CT slice; Slice 15 of 51; Field of view 429x429 mm

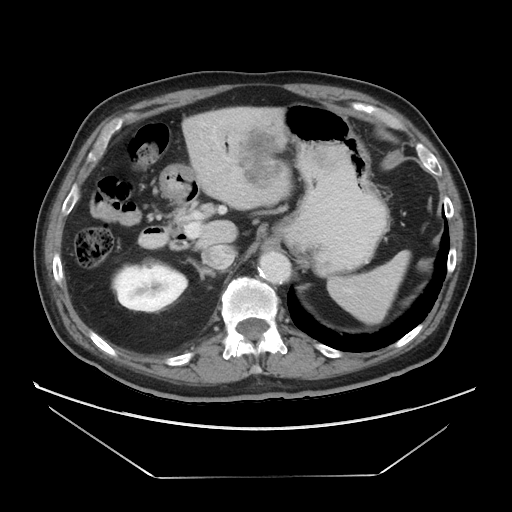
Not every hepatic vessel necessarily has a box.
The liver tumor is at 238:128:280:186.